Field of view 240 mm wide, 1.00 mm slice spacing, Slice index 115, Image size 240x240
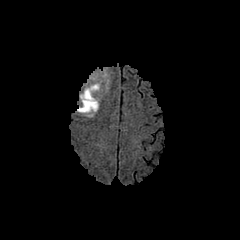
FLAIR MR image.
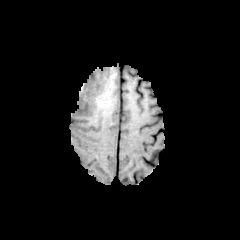
Same slice, T1-weighted MR.
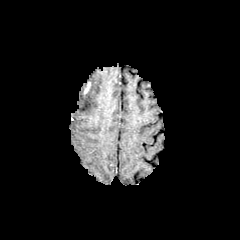
Same slice, post-contrast T1-weighted MR.
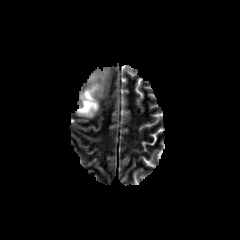
T2-weighted magnetic resonance of the same slice.
Edema at 77 82 100 117.